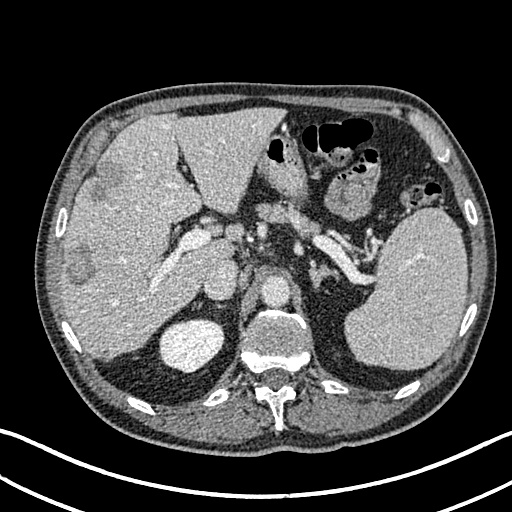 CT. 512x512 px. {"kidney": ["rect(160, 320, 223, 372)"], "hepatic_lesion": ["rect(86, 158, 125, 202)", "rect(67, 244, 95, 286)"], "liver": ["rect(209, 226, 222, 235)", "rect(62, 107, 284, 359)"]}